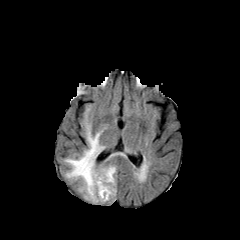
FLAIR MR image.
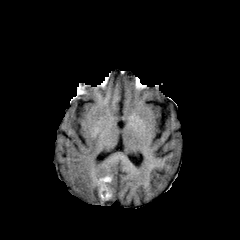
T1-weighted MR image.
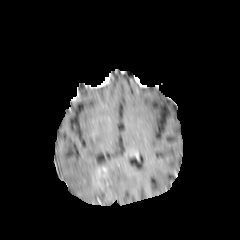
Same slice, post-contrast T1-weighted MR.
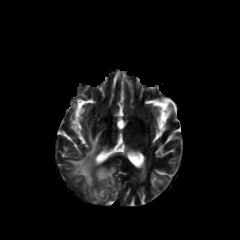
Same slice, T2-weighted MR.
Head
Edema at [x1=65, y1=123, x2=116, y2=203].
Enhancing tumor at [x1=96, y1=167, x2=107, y2=179].
Non-enhancing tumor core at [x1=94, y1=191, x2=107, y2=201].